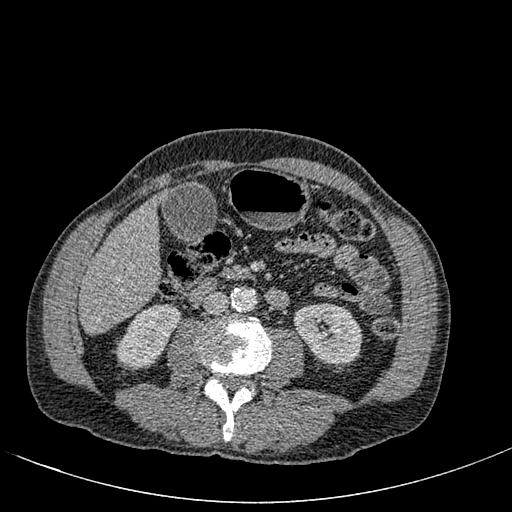
CT slice.
2 kidney regions appear at 116,304,180,368; 294,302,361,364. The liver is at 79,201,159,331.